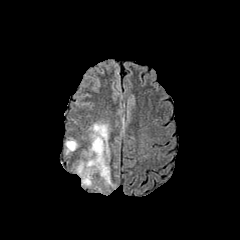
FLAIR MR image.
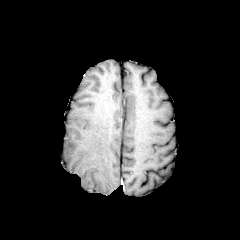
T1-weighted magnetic resonance.
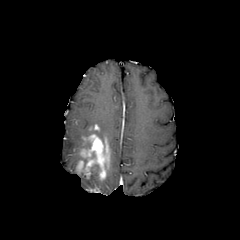
Post-contrast T1-weighted magnetic resonance.
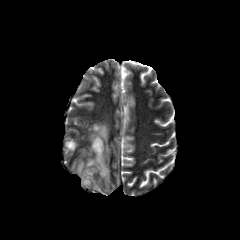
Same slice, T2-weighted MR image.
Brain. 240x240.
Edema — (65, 138, 78, 154), (78, 165, 99, 186), (89, 123, 109, 140), (103, 168, 113, 185).
Non-enhancing tumor core — (82, 152, 95, 169).
Enhancing tumor — (94, 123, 100, 132), (76, 134, 109, 179).